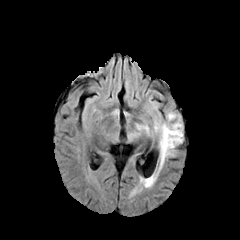
FLAIR MR.
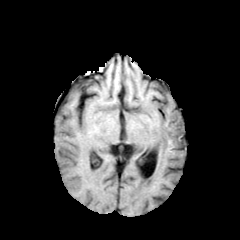
T1-weighted MR.
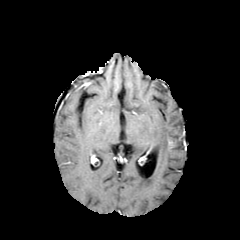
Same slice, post-contrast T1-weighted MR image.
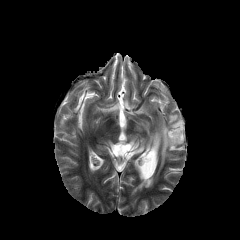
T2-weighted magnetic resonance.
240x240.
The edema is bounded by 127,110,183,195.